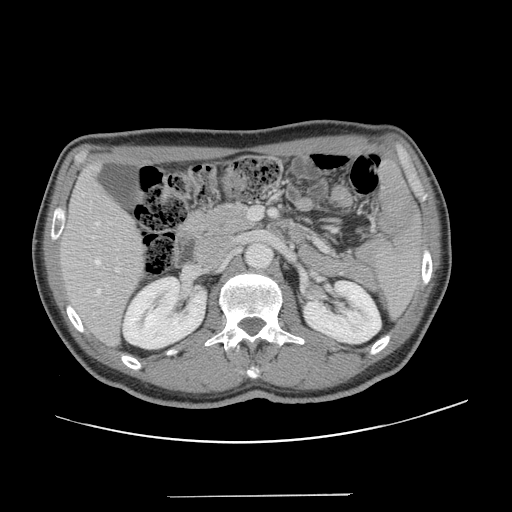

Abdomen. CT image.

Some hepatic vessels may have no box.
Segmented structures:
* hepatic vessel: l=91, t=235, r=95, b=238; l=95, t=260, r=100, b=264; l=96, t=289, r=100, b=295; l=115, t=268, r=119, b=271; l=95, t=222, r=99, b=224